CT, Field of view 445x445 mm
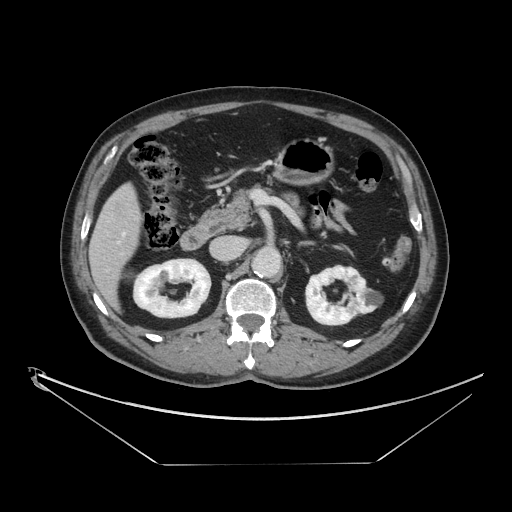
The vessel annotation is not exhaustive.
Findings:
• hepatic vessel: bbox=[122, 233, 124, 236]; bbox=[118, 241, 119, 243]